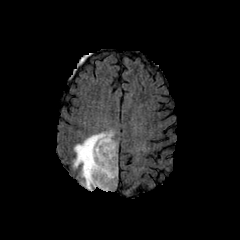
FLAIR MR.
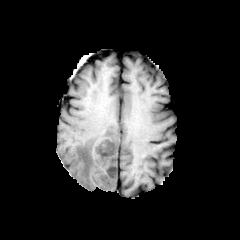
T1-weighted MRI.
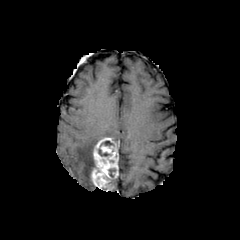
Post-contrast T1-weighted MR image.
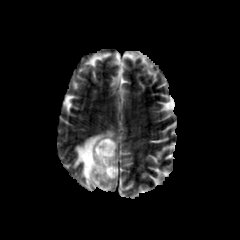
T2-weighted MR.
240x240 px
enhancing tumor: bbox=[90, 136, 118, 191] | edema: bbox=[72, 130, 114, 191]